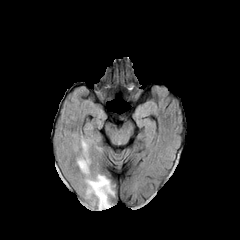
FLAIR MRI.
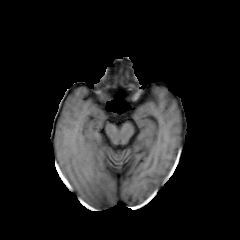
T1-weighted MR.
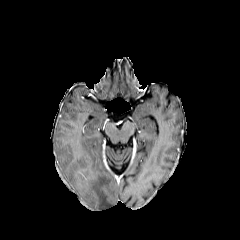
Same slice, post-contrast T1-weighted magnetic resonance.
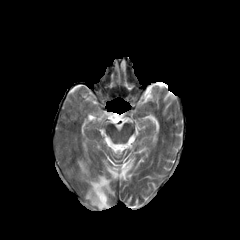
T2-weighted magnetic resonance of the same slice.
240x240 px
Edema = [x1=76, y1=139, x2=113, y2=209].